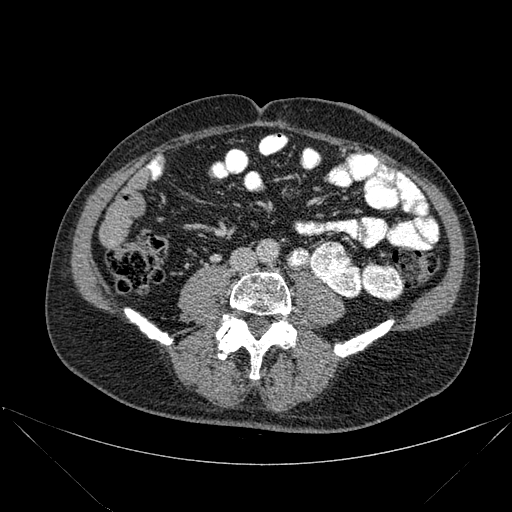

CT scan slice

Bone — (left=125, top=309, right=172, bottom=344), (left=216, top=315, right=296, bottom=379), (left=230, top=272, right=290, bottom=316), (left=334, top=320, right=393, bottom=356).